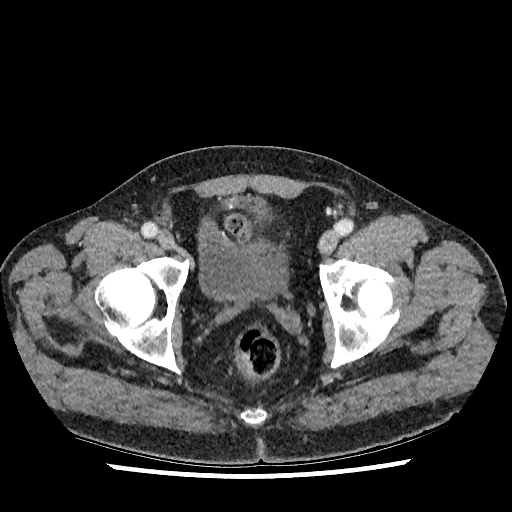
Pelvis | CT slice

{"urinary_bladder": ["x1=222 y1=199 x2=263 y2=205", "x1=249 y1=208 x2=273 y2=228", "x1=198 y1=225 x2=288 y2=309"]}